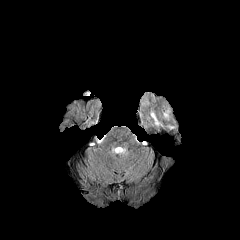
FLAIR MR image.
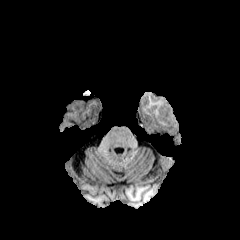
T1-weighted MR.
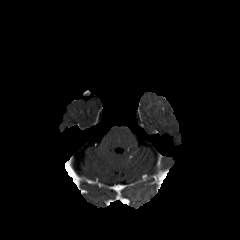
Post-contrast T1-weighted MR.
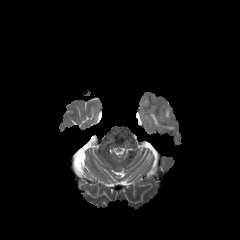
T2-weighted MR image of the same slice.
Brain
Edema: 149, 111, 174, 129.